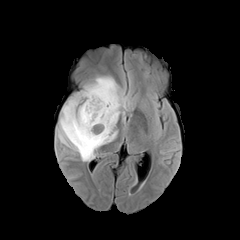
FLAIR MR.
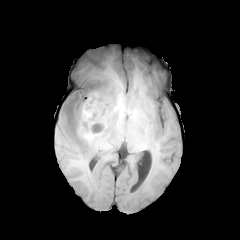
T1-weighted magnetic resonance.
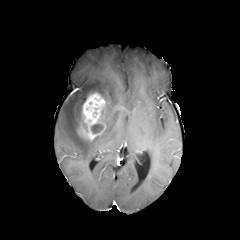
Post-contrast T1-weighted MR image.
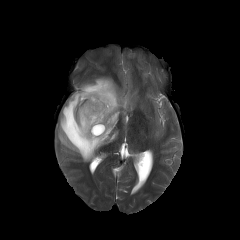
T2-weighted magnetic resonance of the same slice.
Brain. 240x240.
Findings:
• non-enhancing tumor core: 90:105:106:134, 79:122:87:132
• edema: 55:76:131:161
• enhancing tumor: 82:93:105:140